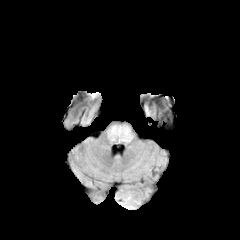
FLAIR magnetic resonance.
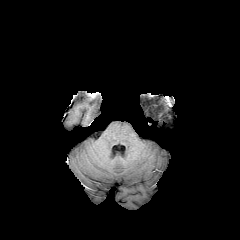
Same slice, T1-weighted MRI.
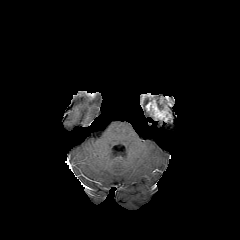
Post-contrast T1-weighted MR of the same slice.
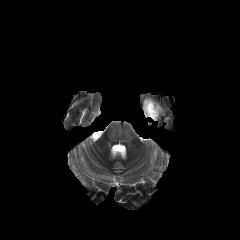
T2-weighted MR image.
{
  "enhancing_tumor": [
    "l=146, t=106, r=156, b=117"
  ]
}